FLAIR MR.
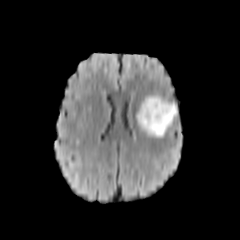
T1-weighted MR image.
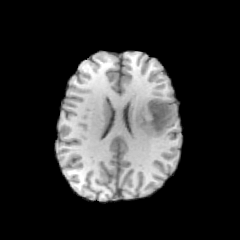
Post-contrast T1-weighted MR image.
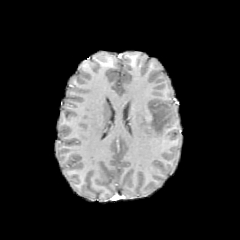
T2-weighted MR image.
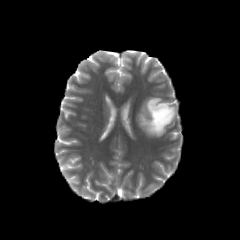
Brain
{"edema": [{"x1": 136, "y1": 96, "x2": 166, "y2": 137}], "non-enhancing_tumor_core": [{"x1": 145, "y1": 98, "x2": 175, "y2": 132}]}